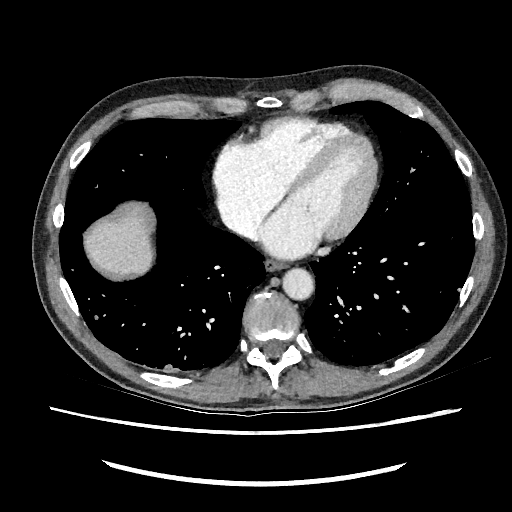
Liver. Computed tomography. The liver is located at x1=85, y1=212, x2=152, y2=273.